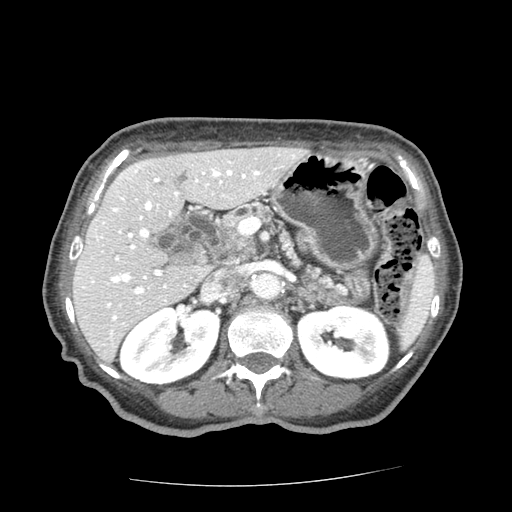
Abdomen | Computed tomography
Pancreas at rect(280, 233, 343, 294); rect(220, 254, 245, 262); rect(220, 203, 272, 243).
Pancreatic tumor at rect(215, 227, 256, 259).